FLAIR MRI.
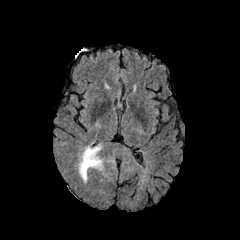
T1-weighted MR image.
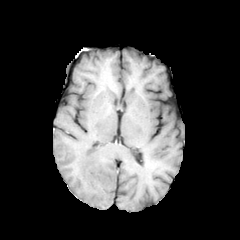
Post-contrast T1-weighted magnetic resonance.
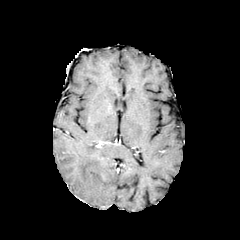
T2-weighted MR image.
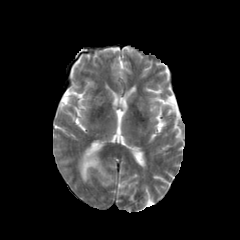
Head.
The edema is at x1=79 y1=146 x2=103 y2=181.